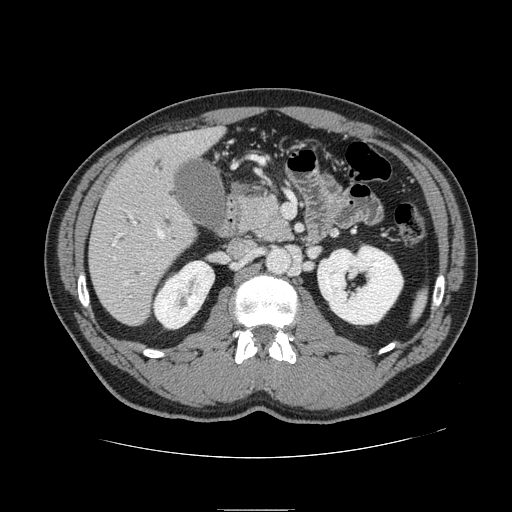

CT image. Abdomen.

{"pancreatic_tumor": ["[248,202,281,233]"], "pancreas": ["[238,196,292,240]"]}